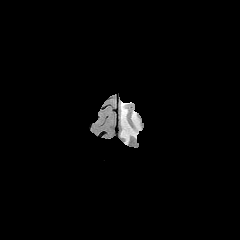
FLAIR MR image.
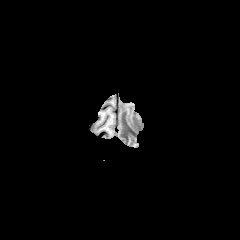
T1-weighted MR image of the same slice.
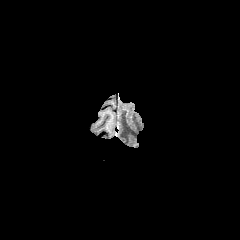
Post-contrast T1-weighted magnetic resonance of the same slice.
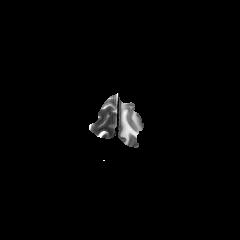
T2-weighted MRI of the same slice.
240x240 px.
<segmentation>
  <non-enhancing_tumor_core>box=[122, 107, 131, 125]</non-enhancing_tumor_core>
  <edema>box=[120, 102, 140, 144]</edema>
</segmentation>